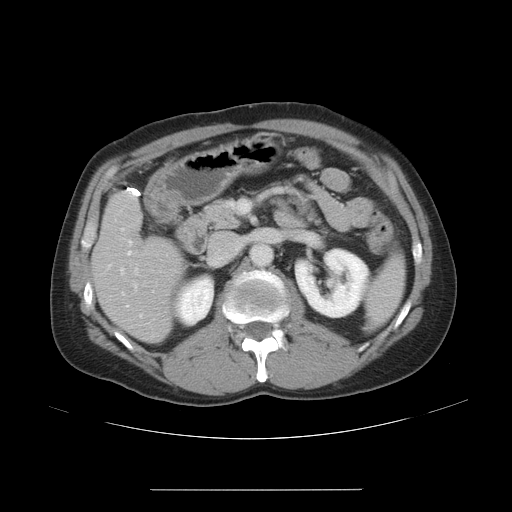 Liver | CT image

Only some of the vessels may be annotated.
Hepatic vessel: bounding box rect(139, 314, 142, 317); rect(135, 268, 137, 275); rect(121, 228, 123, 230); rect(134, 284, 135, 288); rect(127, 251, 131, 254); rect(127, 305, 128, 306).